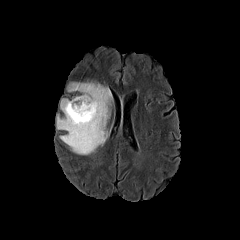
FLAIR magnetic resonance.
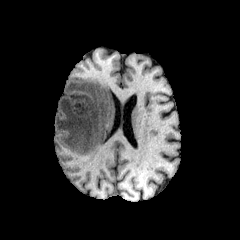
Same slice, T1-weighted magnetic resonance.
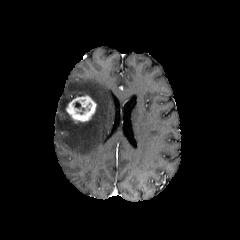
Post-contrast T1-weighted MR.
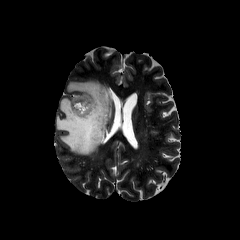
T2-weighted MRI.
Head; Image size 240x240
Enhancing tumor at l=66, t=95, r=96, b=123.
Edema at l=55, t=80, r=112, b=155.